Image width 351 mm. Abdomen. CT scan slice.
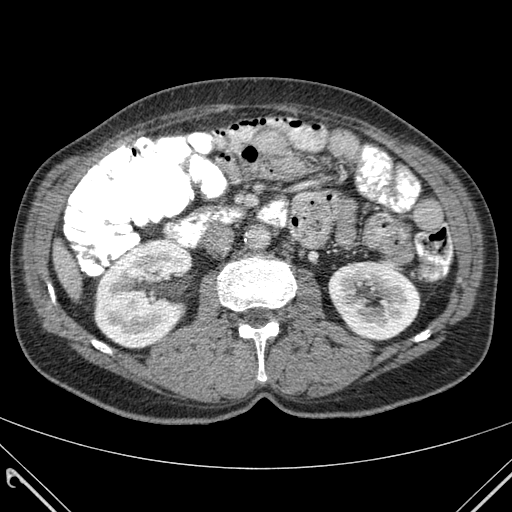 Kidney — bbox=[96, 240, 186, 346]; bbox=[329, 263, 419, 338].
Bone — bbox=[218, 258, 295, 310]; bbox=[92, 340, 110, 352]; bbox=[415, 330, 429, 341]; bbox=[48, 284, 54, 301]; bbox=[239, 322, 278, 380].
Liver — bbox=[54, 239, 80, 300].